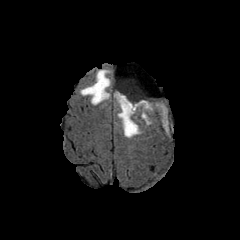
FLAIR magnetic resonance.
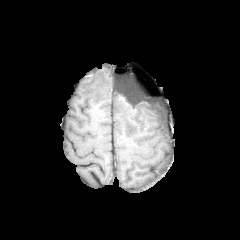
T1-weighted MRI.
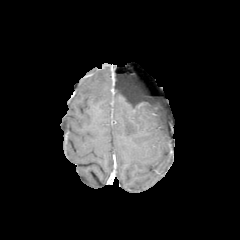
Post-contrast T1-weighted MR of the same slice.
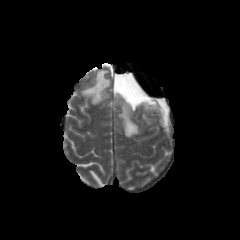
T2-weighted MR of the same slice.
The non-enhancing tumor core appears at 113 90 163 107. The edema is located at 80 65 167 137.